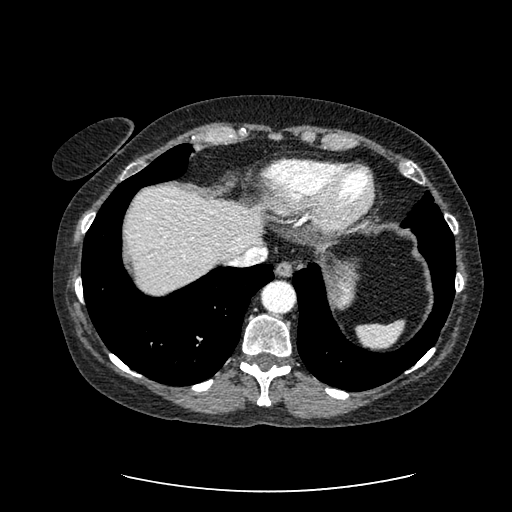

Liver, 512x512, CT image
- liver: left=314, top=244, right=328, bottom=255; left=126, top=187, right=262, bottom=291